Image width 33 mm | Medial temporal lobe | Slice 22/40 | Image size 33x44 | MRI
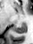
posterior_hippocampus:
  - region(13, 23, 26, 33)